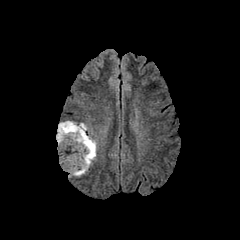
FLAIR MRI.
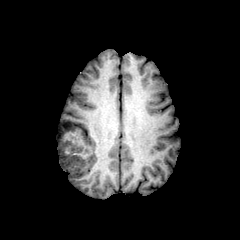
T1-weighted MRI.
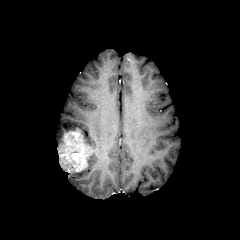
Post-contrast T1-weighted MR image.
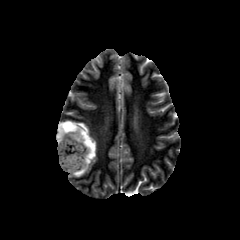
T2-weighted MR image of the same slice.
Image size 240x240
enhancing tumor: x1=60 y1=131 x2=92 y2=172 | non-enhancing tumor core: x1=58 y1=122 x2=93 y2=150 | edema: x1=71 y1=151 x2=97 y2=177, x1=64 y1=120 x2=98 y2=149